Slice 96/155.
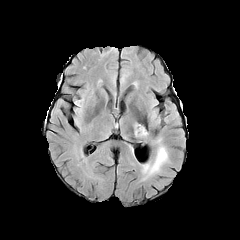
FLAIR magnetic resonance.
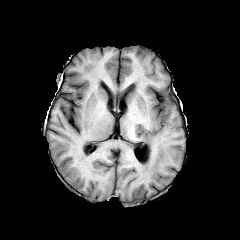
T1-weighted magnetic resonance.
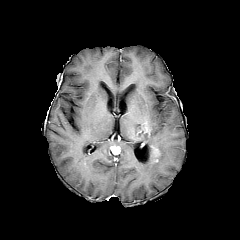
Same slice, post-contrast T1-weighted magnetic resonance.
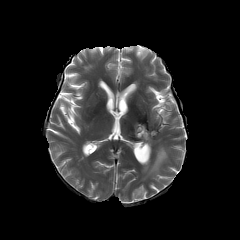
T2-weighted magnetic resonance.
The edema lies within bbox=[140, 145, 169, 179].